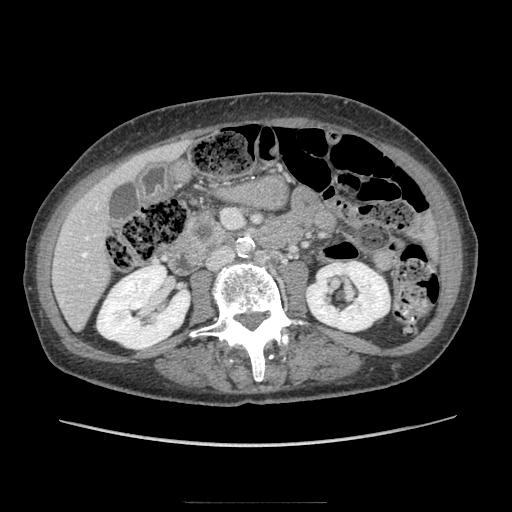

CT image

Segmented structures:
• pancreatic tumor: bbox=[192, 217, 216, 242]
• pancreas: bbox=[181, 207, 230, 260]